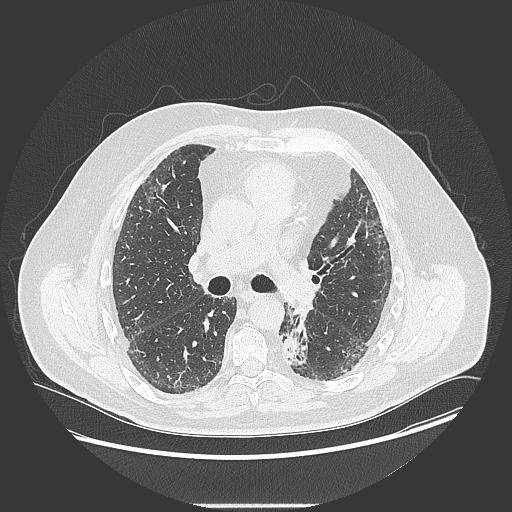

CT slice
Lung tumor: [279, 302, 309, 366].